Image size 512x512. CT.
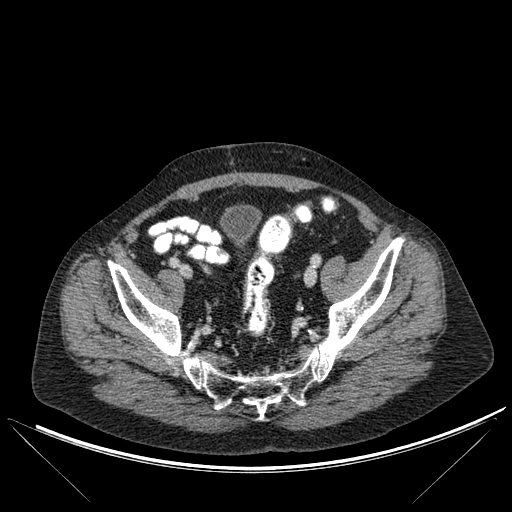
- bone: (108, 237, 403, 419)